FLAIR MR image.
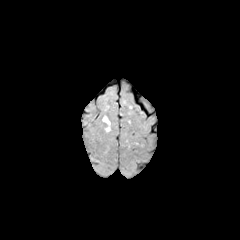
T1-weighted magnetic resonance.
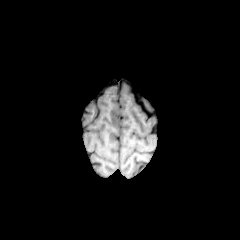
Post-contrast T1-weighted MRI.
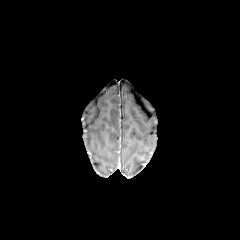
T2-weighted magnetic resonance.
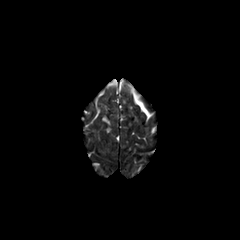
edema:
  - 102,116,110,125